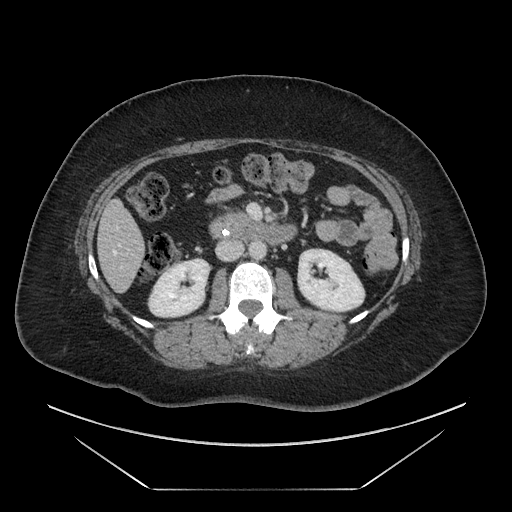

CT
Pancreas = 231,214,248,224.